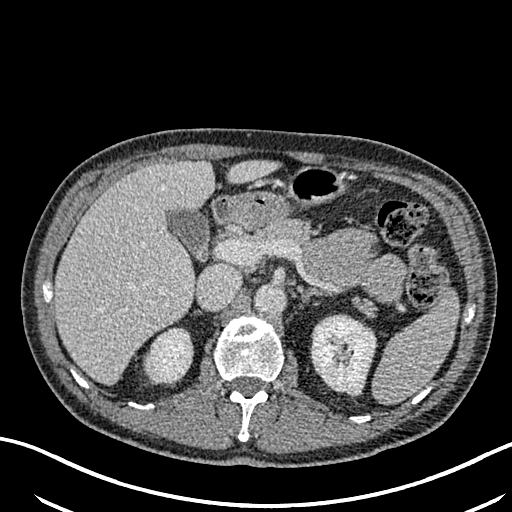

512x512 px | Computed tomography
kidney:
  - box(312, 316, 374, 391)
  - box(148, 329, 192, 381)
liver:
  - box(226, 161, 278, 183)
  - box(55, 161, 213, 383)